Slice index 27, Image size 512x512, CT, Field of view 412 mm wide, 5.00 mm slice spacing, Abdomen

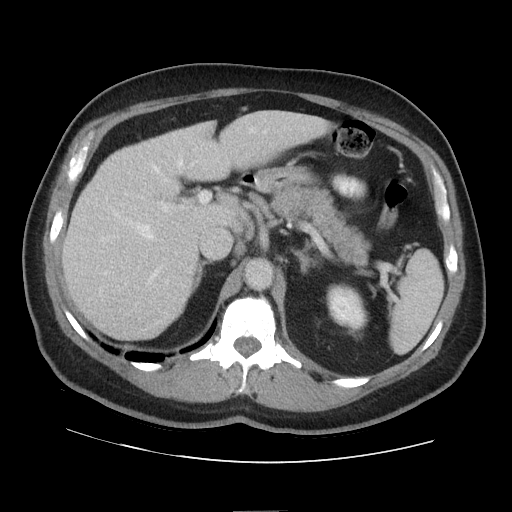 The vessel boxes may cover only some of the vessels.
{"hepatic_vessel": ["left=157, top=202, right=173, bottom=213"]}